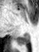

Image size 39x52; MR; Medial temporal lobe
Posterior hippocampus: (17, 34, 29, 44).